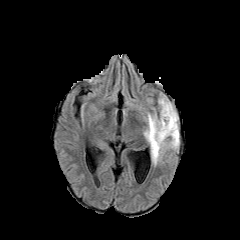
FLAIR MR.
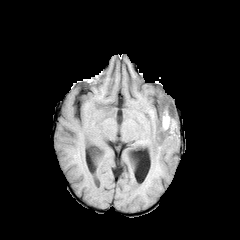
T1-weighted MRI of the same slice.
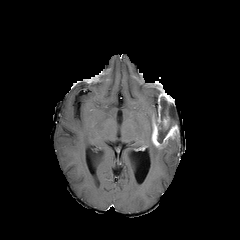
Post-contrast T1-weighted MR image of the same slice.
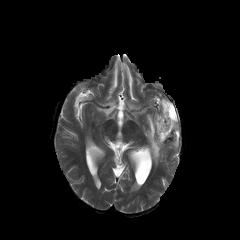
T2-weighted MR.
Image size 240x240; Brain
Enhancing tumor: bounding box [152,90,172,147], [162,124,178,143].
Non-enhancing tumor core: bounding box [157,97,176,143].
Edema: bounding box [143,104,179,166].